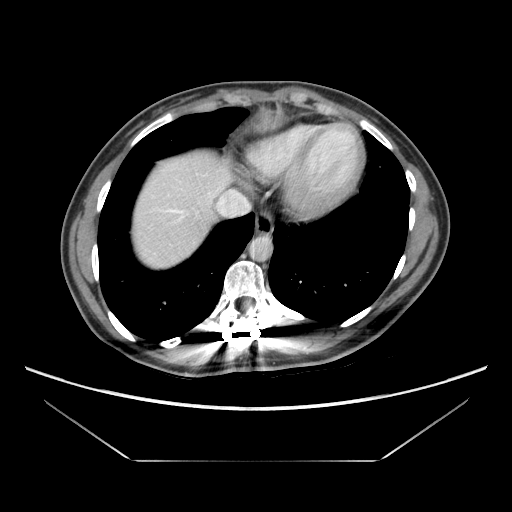
Liver, CT, Image size 512x512

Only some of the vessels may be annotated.
2 hepatic vessel regions are located at x1=217 y1=191 x2=248 y2=214, x1=152 y1=208 x2=184 y2=220.